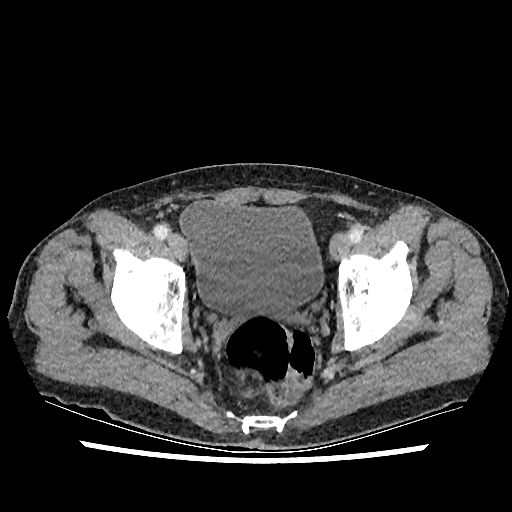

Image size 512x512 | CT
Annotated regions:
- urinary bladder: (left=181, top=200, right=324, bottom=332)